240x240 px | Field of view 240 mm wide, 1.00 mm slice spacing | Slice index 55
FLAIR MR image.
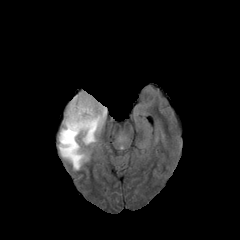
T1-weighted MR.
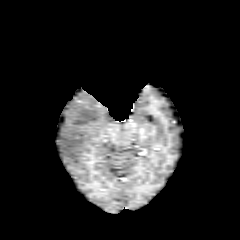
Post-contrast T1-weighted MR.
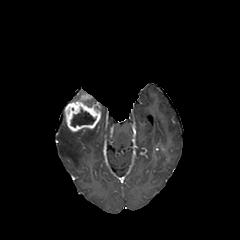
T2-weighted MR.
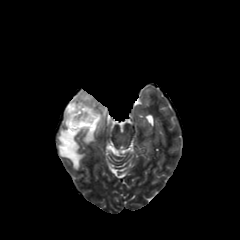
enhancing_tumor:
  - (x1=63, y1=90, x2=101, y2=132)
edema:
  - (x1=57, y1=105, x2=107, y2=169)
non-enhancing_tumor_core:
  - (x1=71, y1=109, x2=95, y2=127)